Slice 146/565. CT image. 512x512 px.
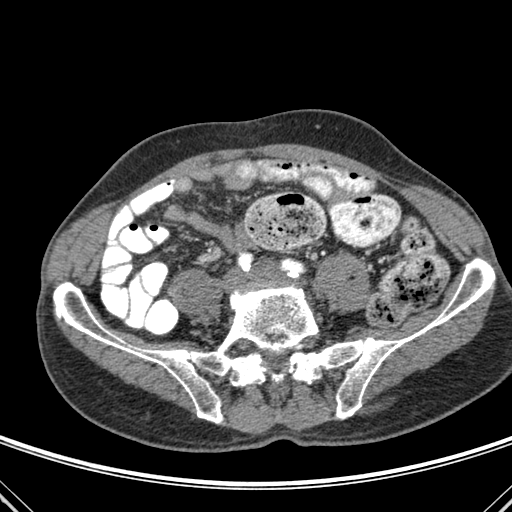

<segmentation>
  <bone>x1=53 y1=258 x2=494 y2=423</bone>
</segmentation>